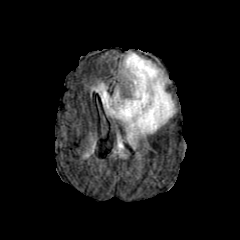
FLAIR MR image.
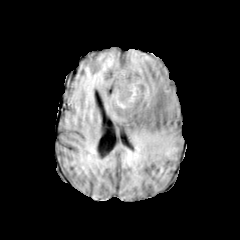
Same slice, T1-weighted magnetic resonance.
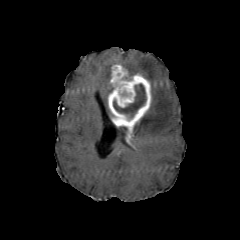
Post-contrast T1-weighted MRI.
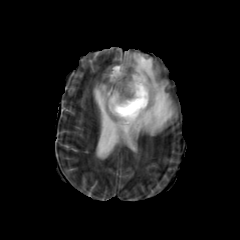
Same slice, T2-weighted MR.
Edema at {"x1": 93, "y1": 83, "x2": 113, "y2": 116}, {"x1": 117, "y1": 135, "x2": 123, "y2": 149}, {"x1": 123, "y1": 51, "x2": 175, "y2": 137}.
Enhancing tumor at {"x1": 107, "y1": 64, "x2": 151, "y2": 128}.
Non-enhancing tumor core at {"x1": 113, "y1": 83, "x2": 146, "y2": 117}.